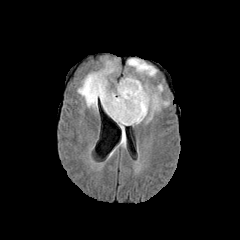
FLAIR MR.
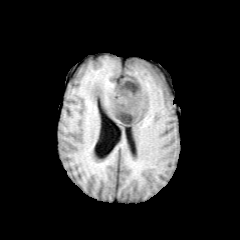
T1-weighted magnetic resonance.
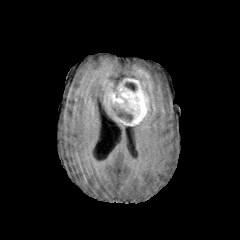
Post-contrast T1-weighted MR image.
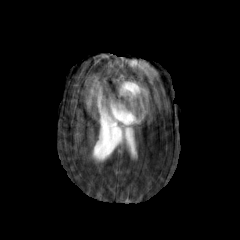
Same slice, T2-weighted MRI.
Brain
enhancing tumor: <box>105,77,149,125</box> | non-enhancing tumor core: <box>124,82,137,91</box>, <box>111,104,133,121</box> | edema: <box>126,58,163,121</box>, <box>77,61,126,147</box>